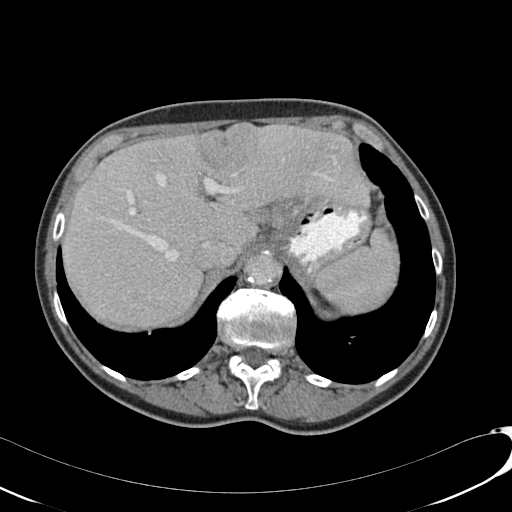
512x512 | CT slice
The liver appears at [64,124,368,326]. The liver lesion is at [199,124,259,170].